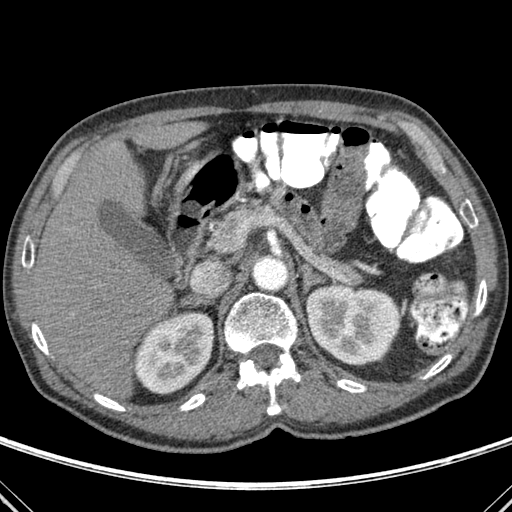
512x512, CT image, Abdomen

9 bone regions are bounded by [423, 354, 451, 378], [337, 379, 365, 392], [475, 279, 486, 315], [462, 199, 477, 227], [94, 394, 125, 411], [32, 323, 48, 354], [224, 293, 300, 415], [180, 394, 205, 410], [22, 236, 33, 267]. 2 kidney regions appear at [307, 286, 398, 363], [136, 314, 212, 392]. 2 liver regions are bounded by [33, 141, 173, 400], [133, 122, 207, 148].